FLAIR MR.
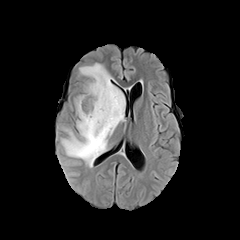
T1-weighted MR.
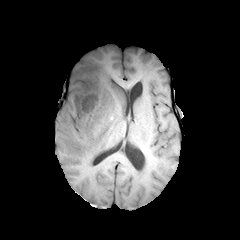
Post-contrast T1-weighted magnetic resonance.
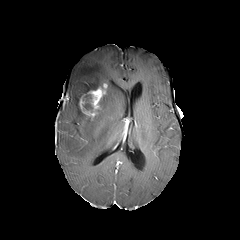
T2-weighted MRI.
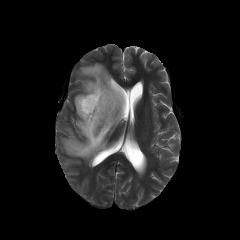
Head
enhancing tumor: <bbox>79, 83, 107, 116</bbox> | edema: <bbox>61, 63, 125, 167</bbox> | non-enhancing tumor core: <bbox>82, 102, 91, 110</bbox>, <bbox>86, 82, 105, 91</bbox>, <bbox>82, 87, 107, 121</bbox>